240x240 px; Head; Image width 240 mm
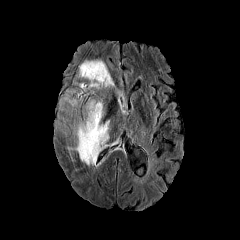
FLAIR MRI.
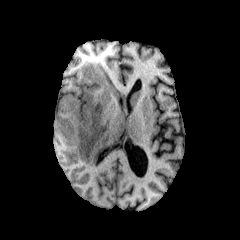
T1-weighted MRI of the same slice.
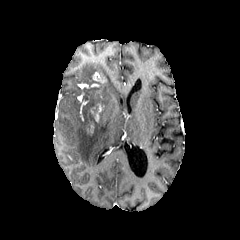
Same slice, post-contrast T1-weighted MRI.
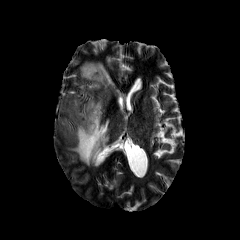
Same slice, T2-weighted magnetic resonance.
Findings:
• enhancing tumor: l=92, t=72, r=106, b=83; l=78, t=83, r=99, b=89; l=94, t=104, r=103, b=122
• non-enhancing tumor core: l=82, t=79, r=101, b=86; l=75, t=86, r=103, b=131
• edema: l=79, t=61, r=114, b=90; l=59, t=88, r=109, b=166